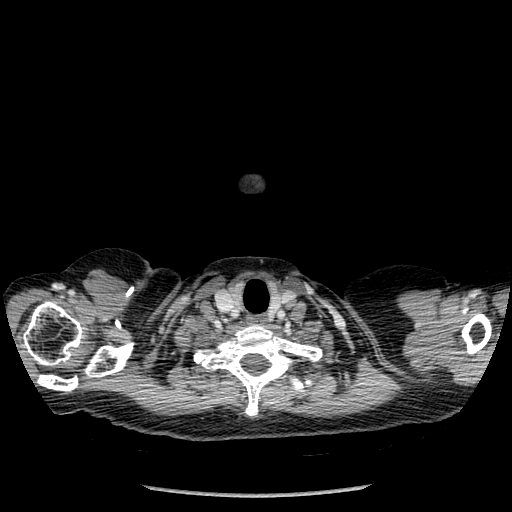

CT slice

Bone: (left=290, top=378, right=303, bottom=391), (left=37, top=374, right=78, bottom=391), (left=85, top=342, right=134, bottom=377), (left=318, top=378, right=330, bottom=389), (left=461, top=312, right=491, bottom=354), (left=194, top=324, right=322, bottom=415), (left=23, top=301, right=84, bottom=365).